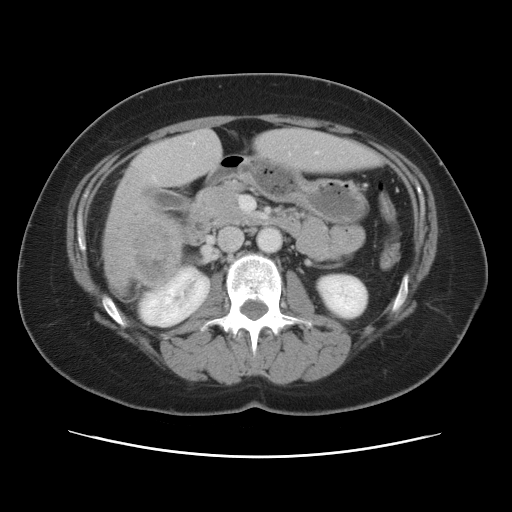
Liver; CT image

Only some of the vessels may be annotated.
Segmented structures:
* liver tumor: [x1=127, y1=218, x2=178, y2=284]
* hepatic vessel: [x1=316, y1=152, x2=318, y2=153]